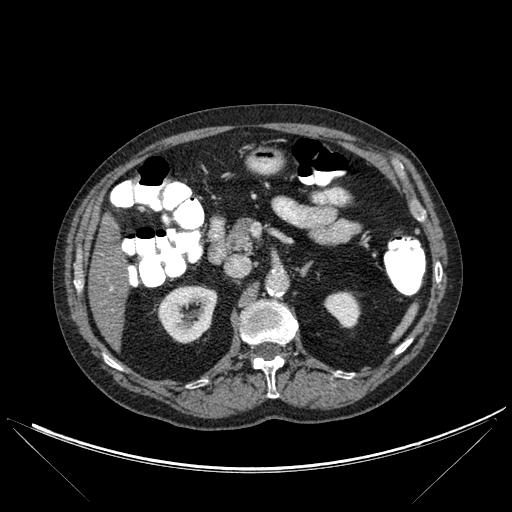 CT. {
  "liver": [
    "x1=89, y1=214, x2=129, y2=348"
  ],
  "bone": [
    "x1=395, y1=339, x2=411, y2=353",
    "x1=252, y1=356, x2=284, y2=397",
    "x1=240, y1=301, x2=297, y2=344",
    "x1=74, y1=280, x2=81, y2=290",
    "x1=188, y1=380, x2=206, y2=388",
    "x1=435, y1=262, x2=442, y2=281",
    "x1=104, y1=355, x2=122, y2=369",
    "x1=335, y1=371, x2=353, y2=378"
  ],
  "kidney": [
    "x1=325, y1=292, x2=359, y2=326",
    "x1=159, y1=287, x2=216, y2=342"
  ]
}